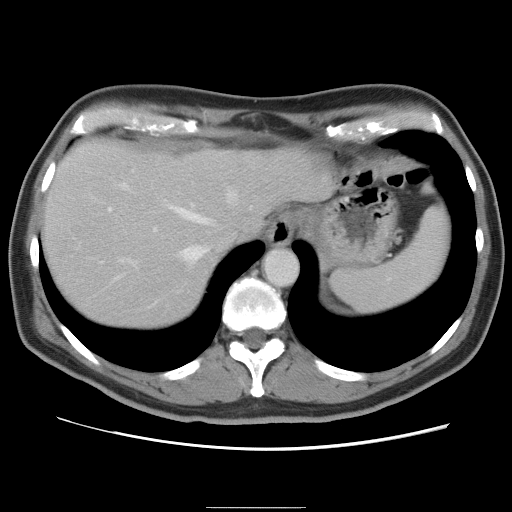

CT
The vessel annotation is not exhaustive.
Hepatic vessel: bounding box [x1=116, y1=182, x2=127, y2=188], [x1=119, y1=257, x2=136, y2=265], [x1=180, y1=244, x2=206, y2=262], [x1=227, y1=186, x2=235, y2=202], [x1=153, y1=227, x2=155, y2=230], [x1=115, y1=274, x2=121, y2=278], [x1=100, y1=261, x2=101, y2=262], [x1=108, y1=207, x2=110, y2=210], [x1=168, y1=204, x2=210, y2=223].